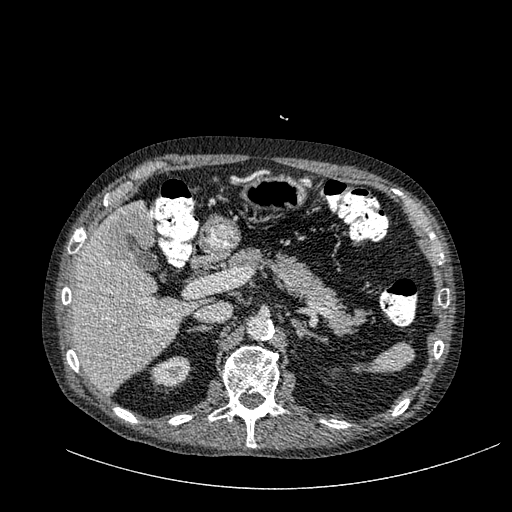 CT scan slice

{
  "kidney": [
    "<box>150,356,190,387</box>"
  ],
  "liver": [
    "<box>72,202,213,393</box>",
    "<box>125,232,152,248</box>"
  ],
  "hepatic_lesion": [
    "<box>105,208,152,265</box>"
  ]
}